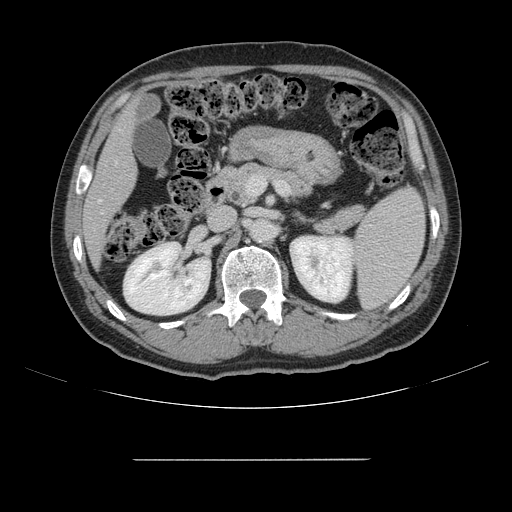 CT scan slice, Image size 512x512
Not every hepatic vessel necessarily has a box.
hepatic_vessel:
  - left=101, top=211, right=103, bottom=213
  - left=115, top=162, right=116, bottom=164
  - left=99, top=200, right=100, bottom=201